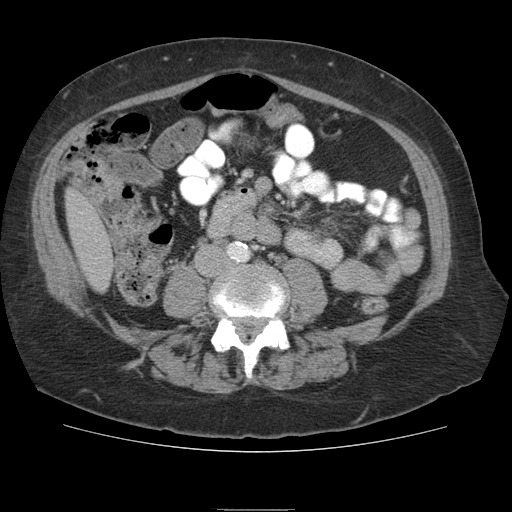

CT slice; Image size 512x512
{"colon_tumor": ["70, 161, 122, 201"]}